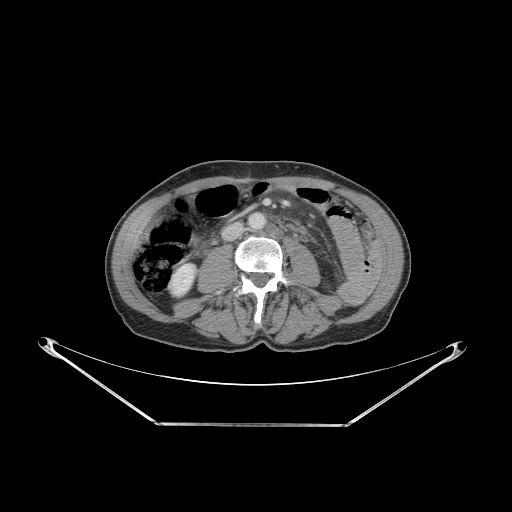 Abdomen | Computed tomography

<segmentation>
  <kidney>box(169, 264, 195, 295)</kidney>
  <bone>box(234, 237, 286, 325)</bone>
</segmentation>